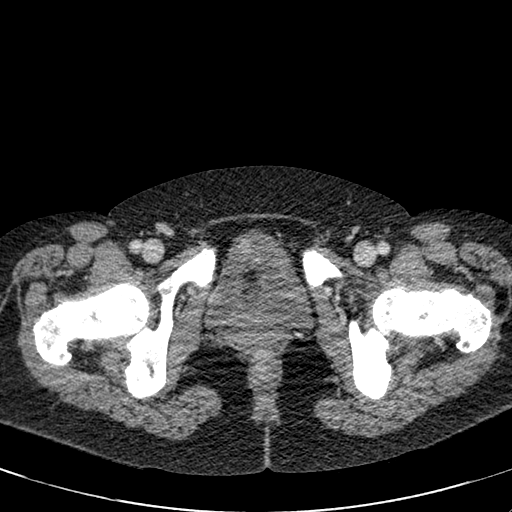
512x512. CT slice.
Segmented structures:
• urinary bladder: <box>203,229,313,332</box>